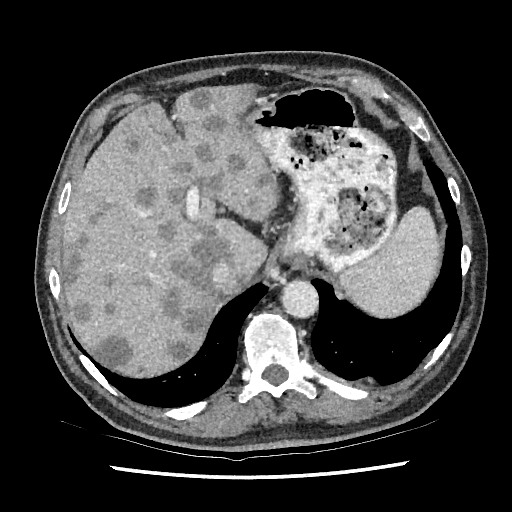
CT. Image size 512x512. Annotated regions:
• liver: bbox(62, 85, 276, 375)
• liver lesion (most prominent 15 of 20): bbox(189, 90, 208, 109); bbox(194, 143, 213, 161); bbox(64, 236, 89, 288); bbox(158, 216, 177, 240); bbox(72, 302, 90, 320); bbox(126, 129, 141, 152); bbox(93, 335, 132, 366); bbox(163, 222, 237, 336); bbox(136, 187, 157, 207); bbox(169, 341, 188, 360); bbox(200, 154, 245, 197); bbox(90, 200, 114, 223); bbox(125, 219, 143, 237); bbox(166, 186, 185, 208); bbox(201, 115, 226, 132)